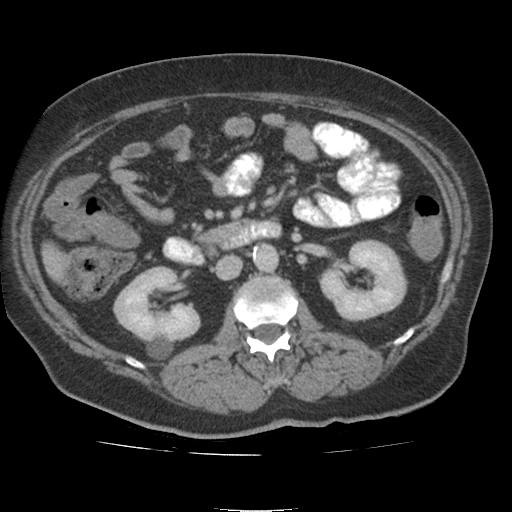 Liver. CT slice. 512x512.

Liver — left=55, top=246, right=68, bottom=274.
Kidney — left=114, top=268, right=197, bottom=359; left=323, top=242, right=401, bottom=317.